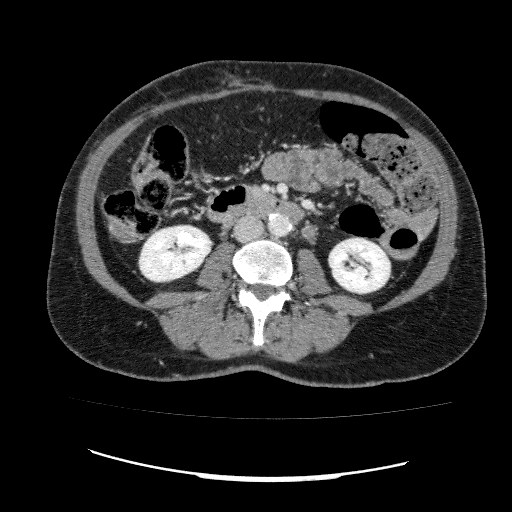 Abdomen | Image size 512x512 | CT image
2 kidney regions are bounded by <bbox>329, 238, 389, 292</bbox>, <bbox>140, 226, 210, 281</bbox>.